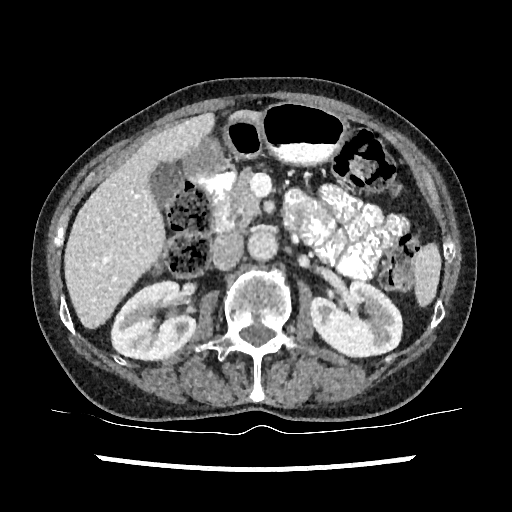

CT scan slice, 512x512, Abdomen
kidney: [x1=311, y1=283, x2=401, y2=355], [x1=112, y1=281, x2=195, y2=359] | liver: [x1=65, y1=113, x2=213, y2=328], [x1=230, y1=111, x2=259, y2=121]